CT image 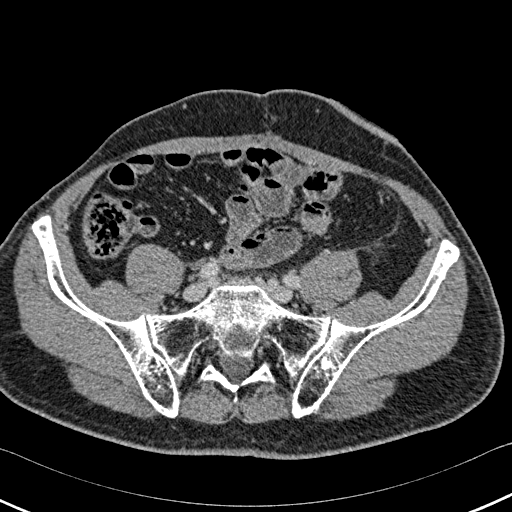

Segmented structures:
* bone: box=[201, 365, 238, 391]; box=[32, 216, 458, 417]; box=[241, 363, 273, 385]